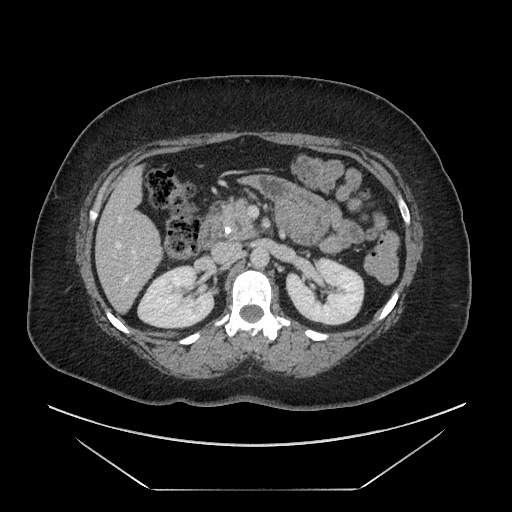
CT image
The pancreas is located at [x1=223, y1=200, x2=256, y2=240].